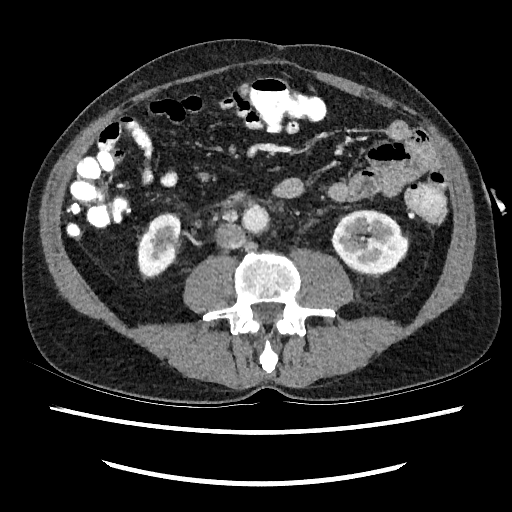 CT; Abdomen

kidney: region(333, 211, 406, 273); region(139, 215, 179, 275)